Slice 156 of 247. CT slice.

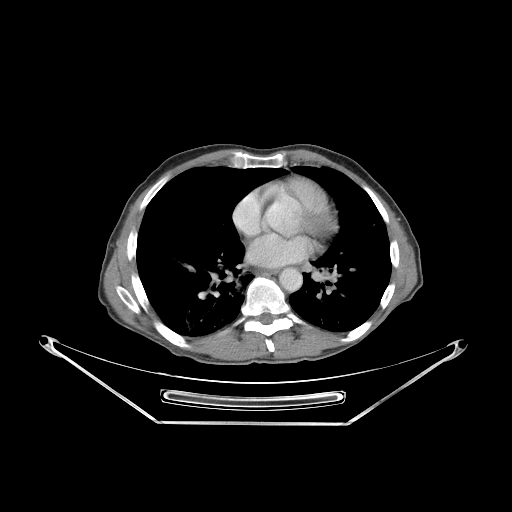
Annotated regions:
* lung: (136,167,285,336), (289,166,390,331)
* bone: (236,152,282,167), (365,187,387,221), (117,287,138,312), (381,284,394,308), (132,275,188,346), (390,241,398,266), (342,322,370,341), (127,232,136,259), (242,277,301,337), (266,339,273,351), (141,178,166,208)